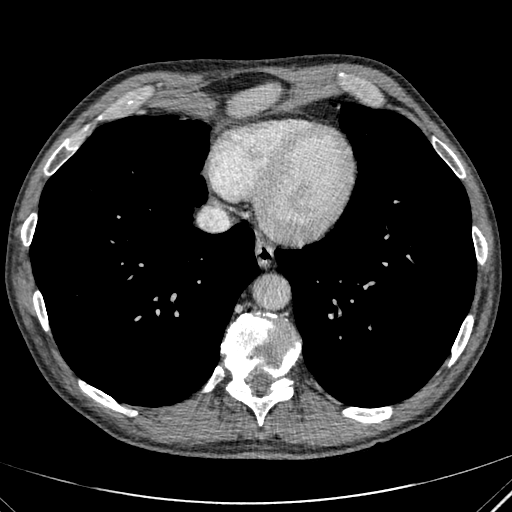 CT
Segmented structures:
* liver: [227, 83, 280, 116]